Abdomen | Computed tomography | 512x512 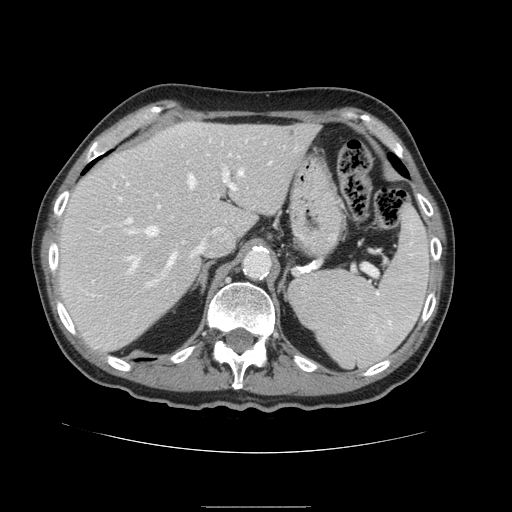

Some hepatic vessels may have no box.
Segmented structures:
• hepatic vessel: (126, 218, 132, 222), (146, 282, 150, 285), (128, 230, 135, 232), (239, 170, 243, 174), (168, 253, 175, 266), (224, 171, 237, 189), (193, 212, 242, 255), (158, 205, 160, 206), (128, 256, 138, 268), (143, 226, 157, 235), (188, 175, 195, 187)